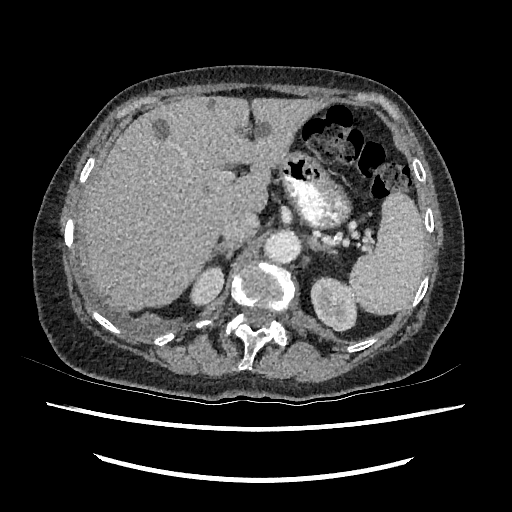

CT image | 512x512

kidney:
  - <bbox>311, 278, 359, 330</bbox>
  - <bbox>192, 268, 223, 304</bbox>
liver_lesion:
  - <bbox>207, 99, 215, 107</bbox>
  - <bbox>256, 123, 268, 136</bbox>
  - <bbox>153, 119, 168, 139</bbox>
  - <bbox>236, 129, 246, 137</bbox>
liver:
  - <bbox>86, 96, 326, 311</bbox>